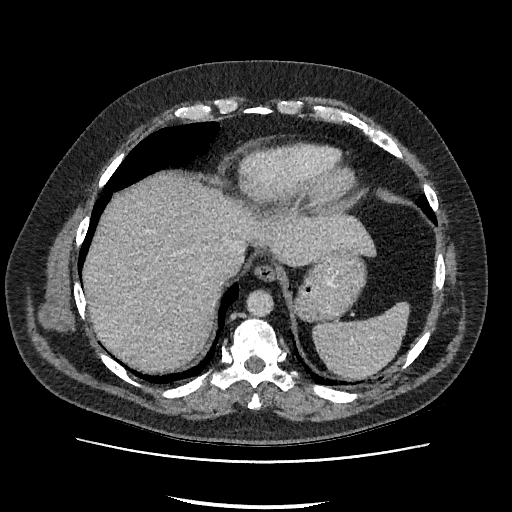

CT
Annotated regions:
• liver: {"x1": 85, "y1": 177, "x2": 374, "y2": 369}